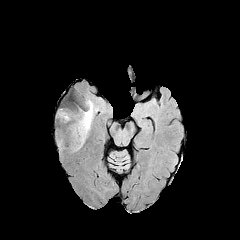
FLAIR MRI.
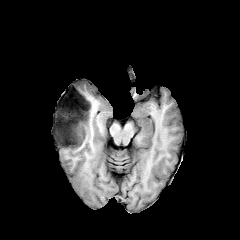
T1-weighted MRI of the same slice.
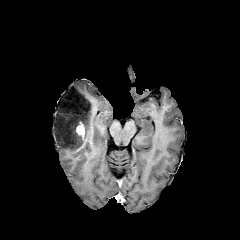
Same slice, post-contrast T1-weighted magnetic resonance.
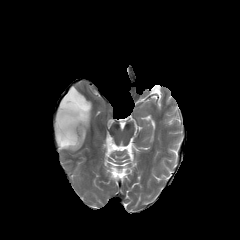
T2-weighted MR image.
Head
• edema: 86 100 98 137
• non-enhancing tumor core: 57 95 90 148
• enhancing tumor: 76 122 85 139